FLAIR magnetic resonance.
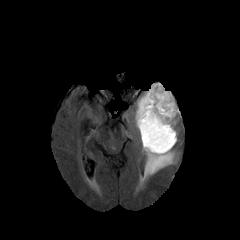
T1-weighted MRI.
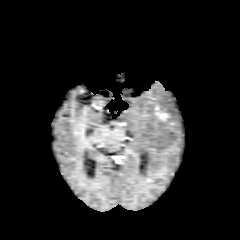
Post-contrast T1-weighted MR image.
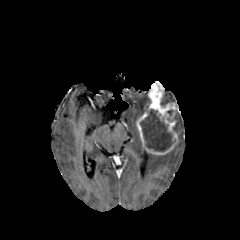
T2-weighted MRI.
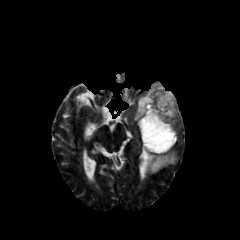
Head; Image size 240x240
2 edema regions appear at 133,91,147,123; 140,150,178,182. 2 non-enhancing tumor core regions are located at 162,91,172,105; 141,110,174,151. The enhancing tumor is located at 135,82,180,155.